Abdomen; Slice 539 of 845; CT
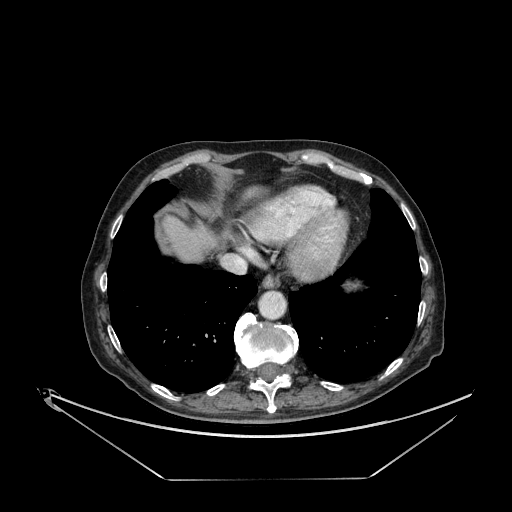 liver: box(164, 217, 214, 259)